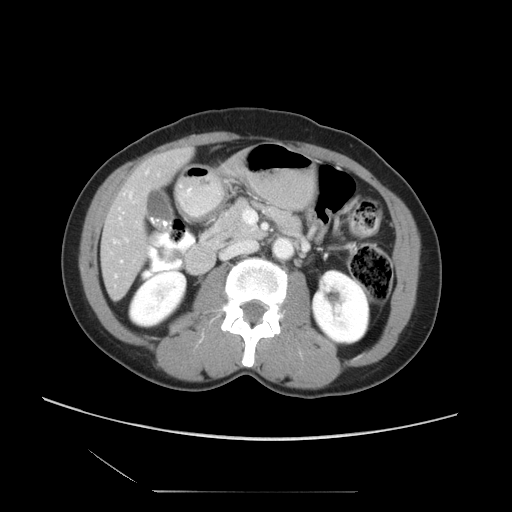 Liver; Computed tomography
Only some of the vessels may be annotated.
Hepatic vessel: bounding box rect(120, 260, 121, 261); rect(113, 239, 118, 243); rect(114, 274, 116, 276); rect(118, 208, 122, 219); rect(147, 248, 150, 254); rect(123, 191, 135, 202); rect(124, 238, 127, 240); rect(145, 171, 147, 173).